CT image. Abdomen. 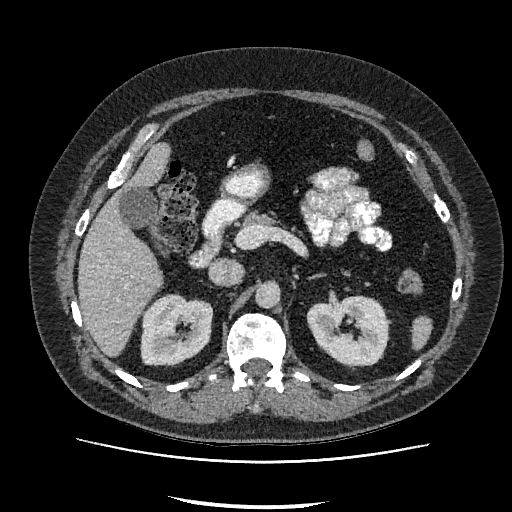
Liver: bounding box box(78, 142, 168, 355).
Kidney: bounding box box(308, 297, 387, 364); box(142, 296, 211, 363).